FLAIR MR image.
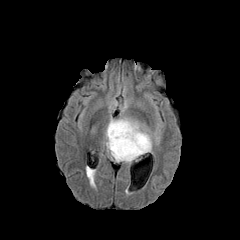
T1-weighted MRI.
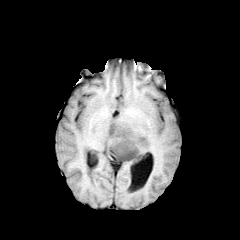
Post-contrast T1-weighted magnetic resonance.
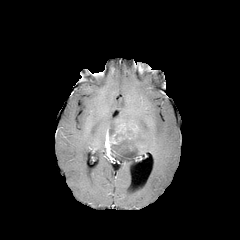
T2-weighted magnetic resonance.
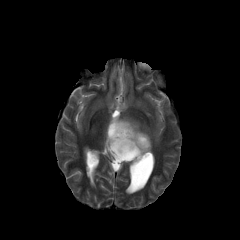
Head; 240x240 px
enhancing_tumor:
  - l=105, t=120, r=144, b=153
  - l=136, t=142, r=150, b=155
edema:
  - l=104, t=98, r=153, b=153
  - l=110, t=154, r=138, b=165
  - l=117, t=87, r=127, b=95
non-enhancing_tumor_core:
  - l=111, t=133, r=147, b=159
  - l=109, t=122, r=115, b=135